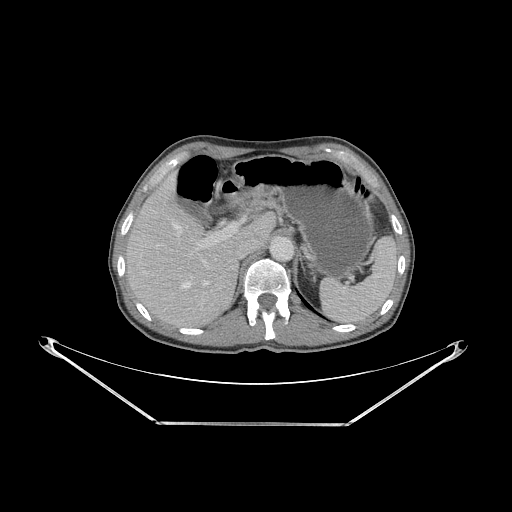

CT

2 liver regions appear at rect(235, 190, 253, 201); rect(127, 171, 275, 327). The lung is at rect(295, 288, 325, 318). 9 bone regions are bounded by rect(180, 328, 202, 334); rect(333, 324, 355, 331); rect(118, 256, 124, 275); rect(137, 303, 150, 320); rect(392, 215, 401, 233); rect(381, 300, 392, 314); rect(121, 214, 132, 234); rect(244, 259, 290, 339); rect(398, 256, 404, 273).